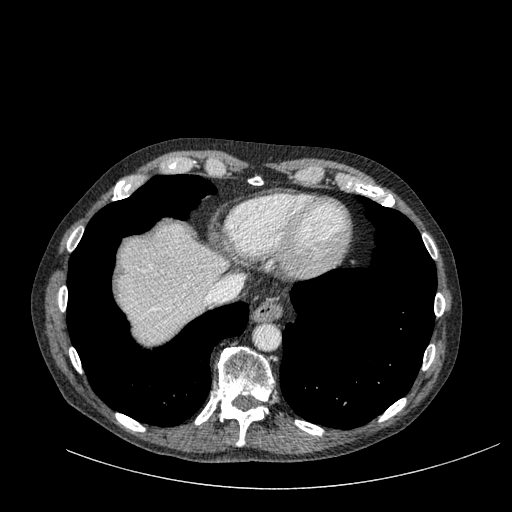 CT scan slice
Liver: rect(118, 224, 228, 342).